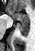 Medial temporal lobe, MR image
{
  "posterior_hippocampus": [
    "bbox(17, 23, 29, 36)"
  ],
  "anterior_hippocampus": [
    "bbox(8, 10, 29, 22)"
  ]
}